CT slice. 512x512. 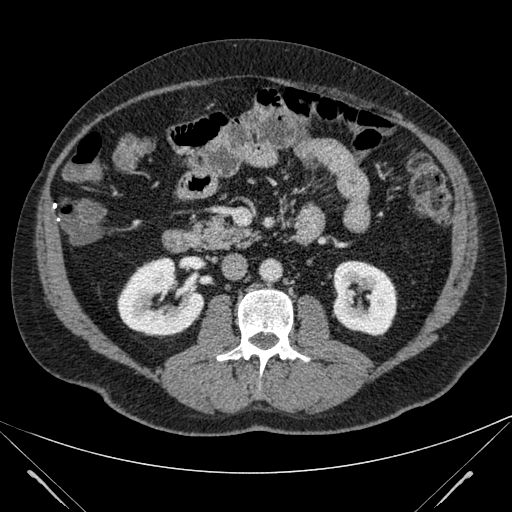

Kidney — box=[118, 258, 203, 334]; box=[334, 261, 395, 334].